512x512 px. CT image.
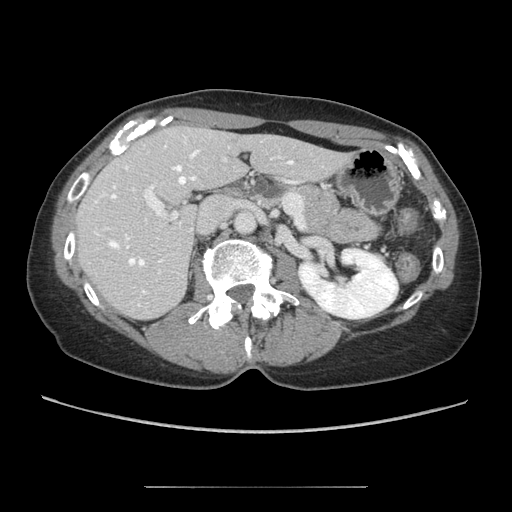

The pancreas lies within rect(236, 172, 339, 237). The pancreatic tumor is located at rect(252, 178, 285, 198).